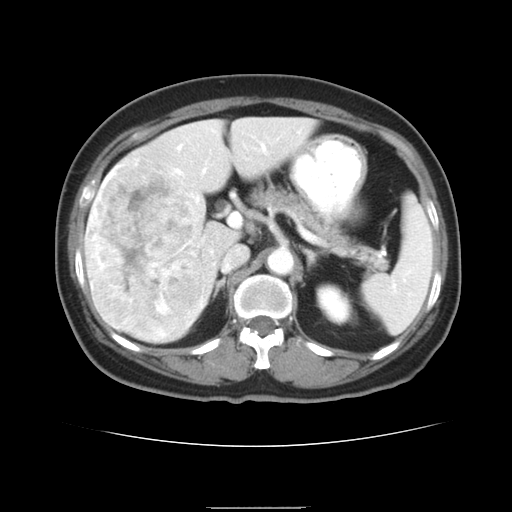

512x512; CT scan slice
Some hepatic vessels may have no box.
liver_tumor:
  - <box>85,160,205,340</box>
hepatic_vessel:
  - <box>173,169,180,173</box>
  - <box>297,131,299,132</box>
  - <box>177,145,180,149</box>
  - <box>261,144,264,150</box>
  - <box>197,198,197,201</box>
  - <box>202,169,204,172</box>